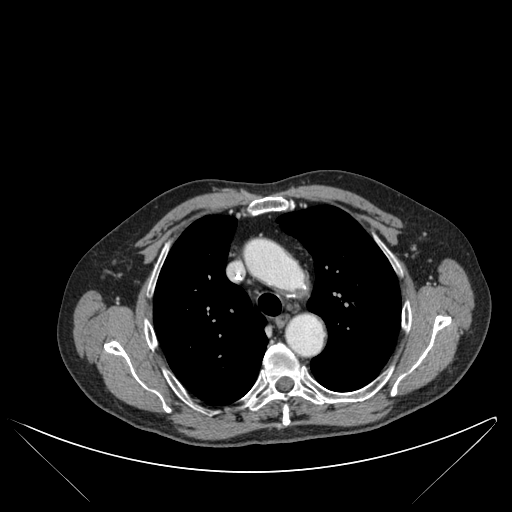 Chest | Computed tomography

<segmentation>
  <bone>l=149, t=246, r=166, b=290; l=385, t=248, r=395, b=267; l=144, t=320, r=156, b=349; l=249, t=197, r=293, b=214; l=243, t=343, r=392, b=424; l=391, t=315, r=451, b=395; l=402, t=302, r=411, b=330; l=163, t=370, r=191, b=404; l=104, t=341, r=170, b=412</bone>
  <lung>l=153, t=215, r=280, b=404; l=277, t=205, r=400, b=391</lung>
</segmentation>